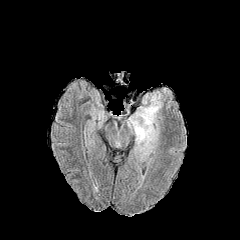
FLAIR MR.
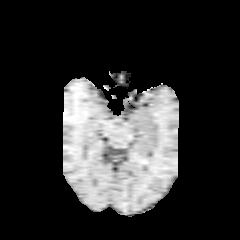
Same slice, T1-weighted MRI.
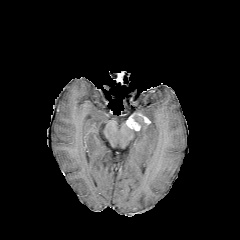
Same slice, post-contrast T1-weighted magnetic resonance.
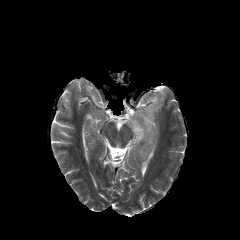
T2-weighted MR of the same slice.
Image size 240x240
Edema: bounding box [132,91,163,161].
Enhancing tumor: bounding box [126,111,151,132].